CT | Slice 30 of 73 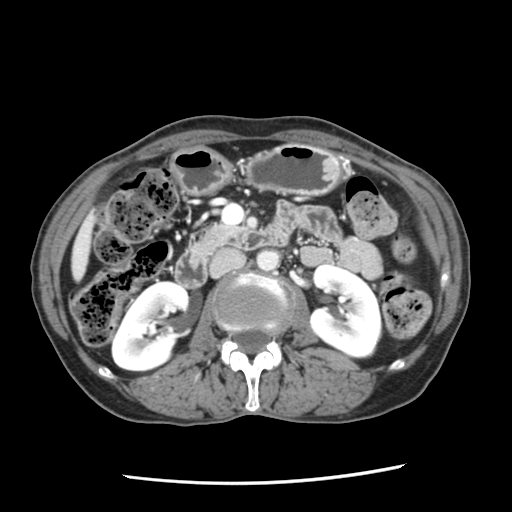
pancreas: (x1=193, y1=222, x2=240, y2=259)